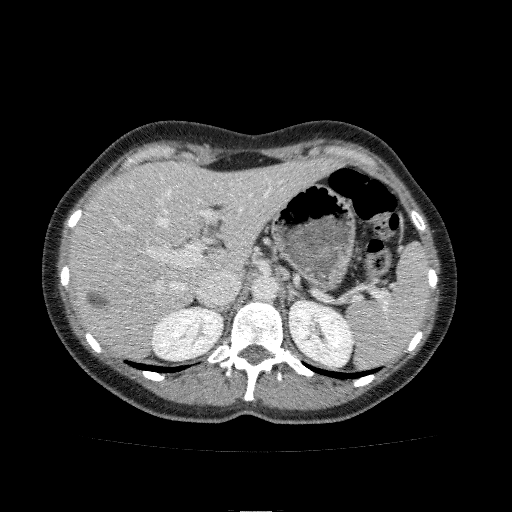 Computed tomography. 512x512. The liver appears at 68,156,337,357. 2 kidney regions are located at 289,301,353,366; 152,307,222,360.